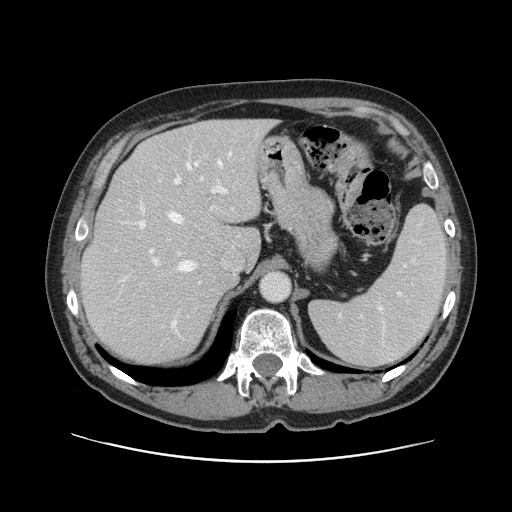 CT scan slice

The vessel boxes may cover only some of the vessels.
partial: true
hepatic_vessel:
  # 15 of 16 shown
  - 178,260,194,271
  - 139,221,144,228
  - 212,181,225,192
  - 211,206,213,208
  - 152,259,157,263
  - 122,278,125,280
  - 187,162,197,168
  - 229,152,231,155
  - 171,321,175,328
  - 140,203,143,210
  - 150,249,152,252
  - 169,212,182,222
  - 175,177,180,183
  - 218,160,221,164
  - 177,253,180,254